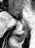

MRI slice. 35x48 px. Hippocampus.

Posterior hippocampus: bbox(14, 26, 27, 42).
Anterior hippocampus: bbox(13, 14, 17, 15).